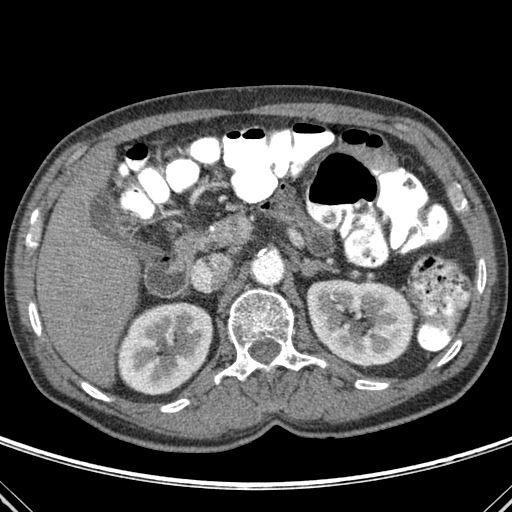

CT scan slice

10 bone regions are bounded by left=437, top=340, right=461, bottom=365; left=29, top=302, right=40, bottom=335; left=355, top=380, right=388, bottom=390; left=160, top=399, right=189, bottom=412; left=458, top=196, right=466, bottom=209; left=477, top=259, right=486, bottom=293; left=81, top=382, right=109, bottom=401; left=26, top=230, right=36, bottom=246; left=30, top=210, right=37, bottom=225; left=214, top=289, right=326, bottom=383. 3 kidney regions appear at left=308, top=281, right=411, bottom=364; left=166, top=325, right=173, bottom=341; left=119, top=304, right=211, bottom=393. The liver is bounded by left=37, top=154, right=140, bottom=385.